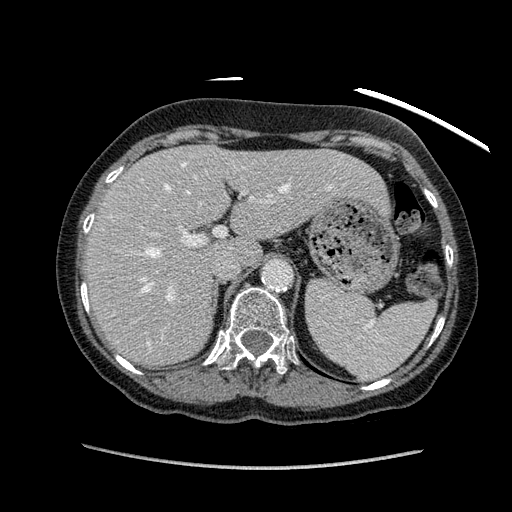
Abdomen | Image size 512x512 | CT scan slice
Segmented structures:
• liver: left=84, top=145, right=382, bottom=365